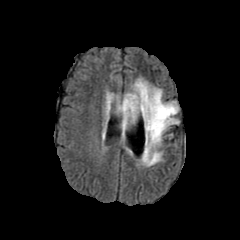
FLAIR MRI.
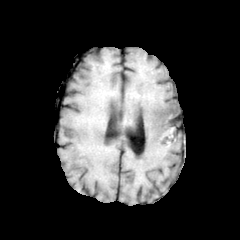
Same slice, T1-weighted MR image.
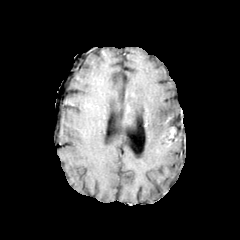
Post-contrast T1-weighted MRI.
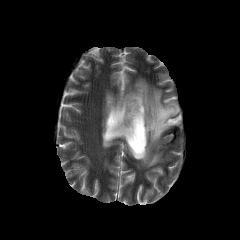
T2-weighted MR image of the same slice.
Head
Findings:
* edema: 107, 95, 112, 114; 115, 78, 179, 166
* non-enhancing tumor core: 160, 108, 173, 117; 135, 108, 150, 126; 124, 105, 131, 115